Image width 240 mm
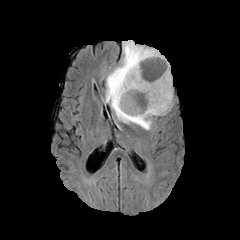
FLAIR MRI.
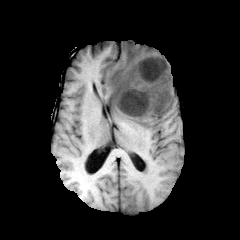
T1-weighted MR.
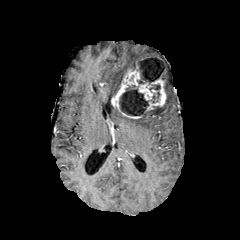
Post-contrast T1-weighted magnetic resonance.
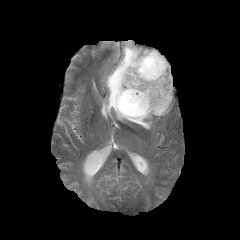
T2-weighted MR image.
The enhancing tumor appears at [x1=111, y1=66, x2=166, y2=118]. 3 non-enhancing tumor core regions are bounded by [x1=119, y1=85, x2=148, y2=116], [x1=150, y1=84, x2=160, y2=102], [x1=138, y1=57, x2=165, y2=84]. The edema lies within [x1=104, y1=40, x2=173, y2=130].